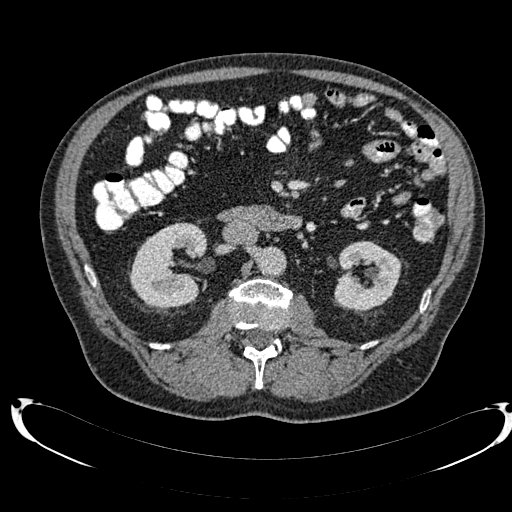
CT image. Abdomen.

2 kidney regions appear at bbox(334, 241, 400, 310); bbox(130, 223, 206, 308).